Slice index 99. Brain.
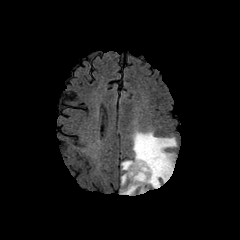
FLAIR MR image.
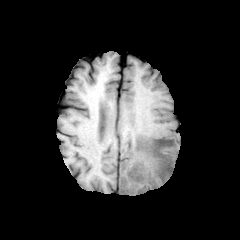
T1-weighted MR image.
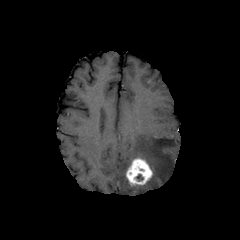
Post-contrast T1-weighted MR image.
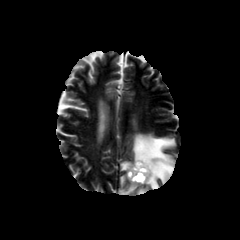
Same slice, T2-weighted MRI.
enhancing_tumor:
  - l=125, t=156, r=153, b=188
edema:
  - l=119, t=131, r=177, b=195
  - l=120, t=160, r=132, b=170